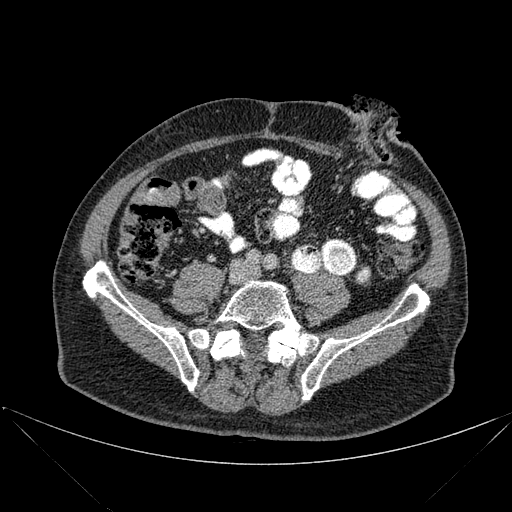 CT
Bone: bounding box (217, 281, 318, 365), (83, 261, 199, 390), (189, 329, 243, 359), (301, 284, 429, 399).